Slice index 93
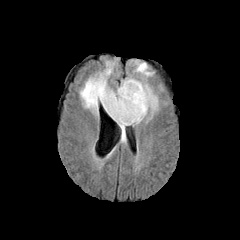
FLAIR MRI.
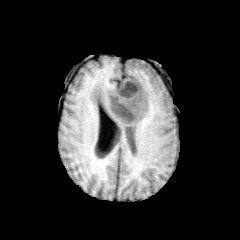
T1-weighted MR image.
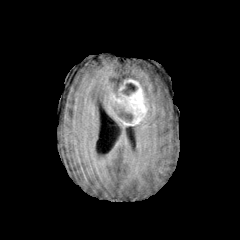
Post-contrast T1-weighted MR of the same slice.
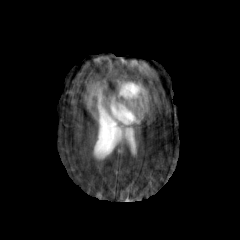
T2-weighted MRI.
Enhancing tumor = (left=108, top=78, right=148, bottom=124).
Non-enhancing tumor core = (left=121, top=83, right=137, bottom=95), (left=113, top=106, right=132, bottom=121).
Edema = (left=120, top=59, right=158, bottom=116), (left=79, top=60, right=126, bottom=144).